512x512 px; CT image
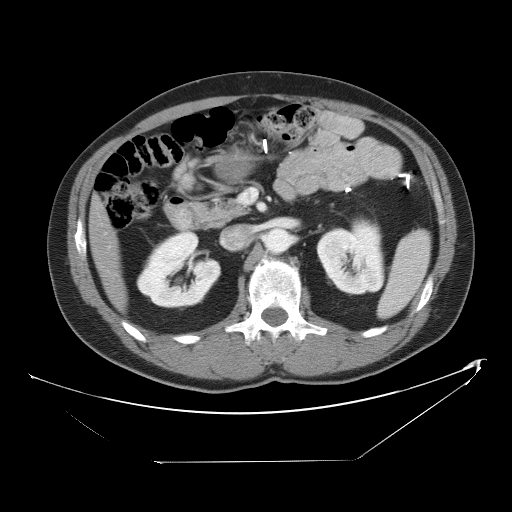
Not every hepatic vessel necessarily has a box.
Hepatic vessel: bounding box [108, 246, 110, 248].